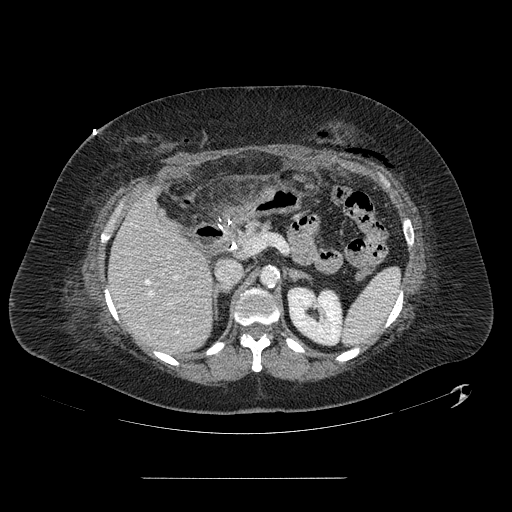
CT scan slice
Pancreas = left=235, top=219, right=272, bottom=257.